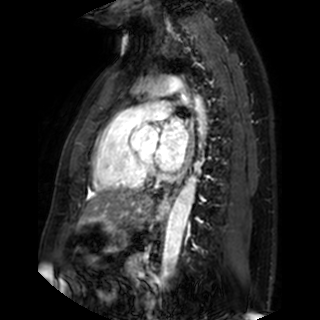 320x320 | Magnetic resonance
left atrium: box=[155, 119, 188, 171]